Slice index 61 | Head | Image size 240x240 | Image width 240 mm
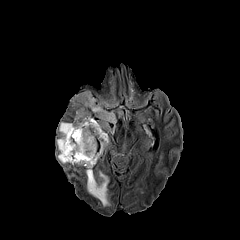
FLAIR MR.
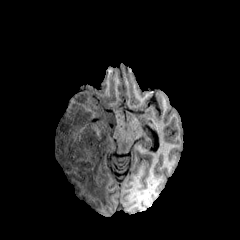
T1-weighted MRI of the same slice.
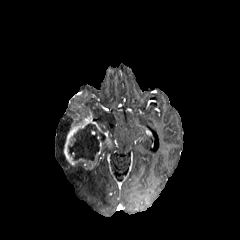
Post-contrast T1-weighted MR image.
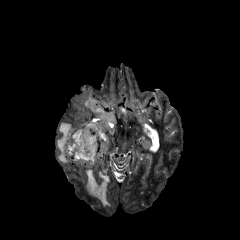
Same slice, T2-weighted MR image.
- edema: [85,170,110,206], [84,91,117,133], [55,121,70,164]
- enhancing tumor: [63,92,113,170]
- non-enhancing tumor core: [63,98,75,124], [69,123,105,160]